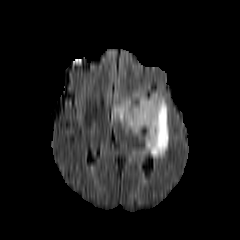
FLAIR MRI.
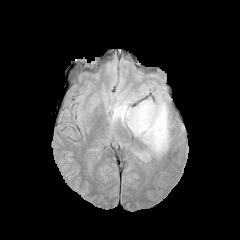
T1-weighted MRI.
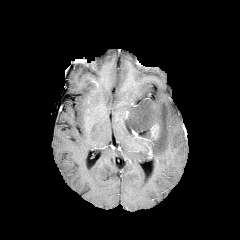
Post-contrast T1-weighted magnetic resonance of the same slice.
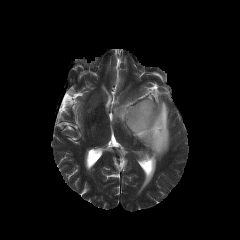
T2-weighted MR.
240x240, Brain
The enhancing tumor is at 150 124 159 135. The edema appears at 111 87 169 160. The non-enhancing tumor core is at 152 121 161 138.